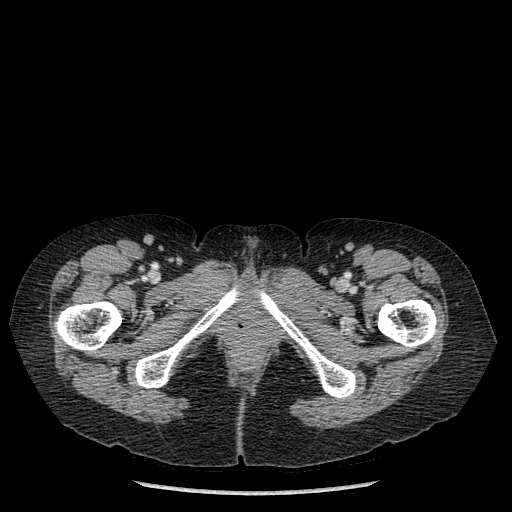 CT slice.

4 bone regions are bounded by [54, 300, 121, 352], [254, 289, 355, 398], [134, 285, 241, 388], [378, 299, 437, 348].